Computed tomography; Slice index 12; 512x512 px; Abdomen
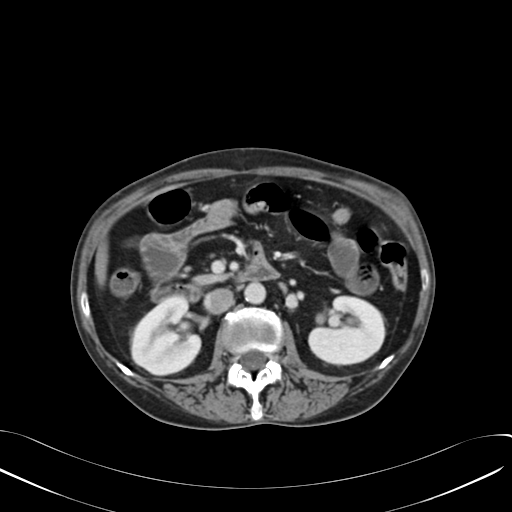

<segmentation>
  <kidney>[133,297,199,374], [309,297,383,363]</kidney>
  <liver>[96,242,106,283]</liver>
</segmentation>